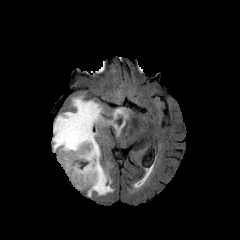
FLAIR MR.
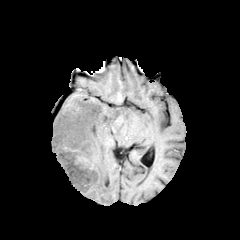
T1-weighted MR image.
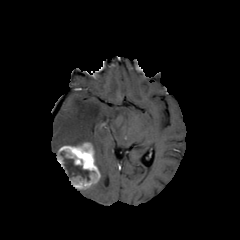
Post-contrast T1-weighted MR image.
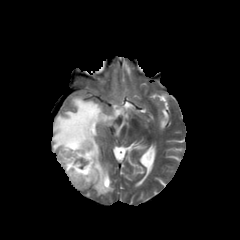
T2-weighted MR image.
Head.
Annotated regions:
* non-enhancing tumor core: l=64, t=158, r=89, b=180
* enhancing tumor: l=57, t=142, r=101, b=190
* edema: l=52, t=96, r=128, b=196